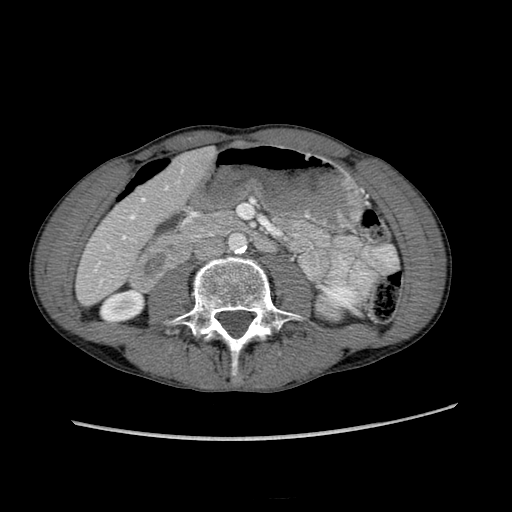
Computed tomography
Annotated regions:
* liver: <bbox>79, 146, 210, 298</bbox>
* kidney: <bbox>322, 281, 356, 308</bbox>, <bbox>101, 291, 142, 320</bbox>